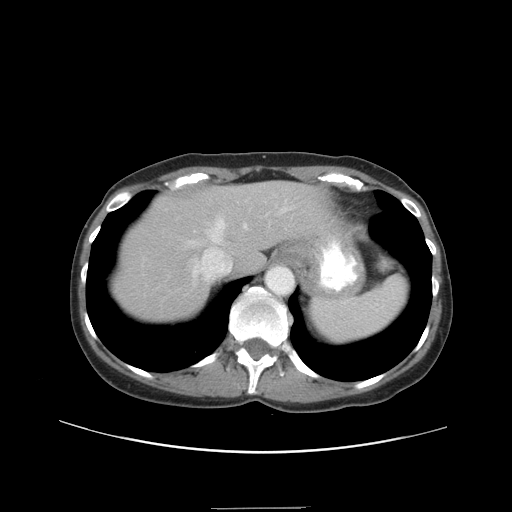

Abdomen; CT scan slice; 512x512
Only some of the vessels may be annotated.
Hepatic vessel: bounding box 243 224 246 228, 193 259 195 261, 193 265 203 278, 204 251 207 254, 208 229 211 232, 210 219 224 241, 205 276 206 279, 280 207 290 212.